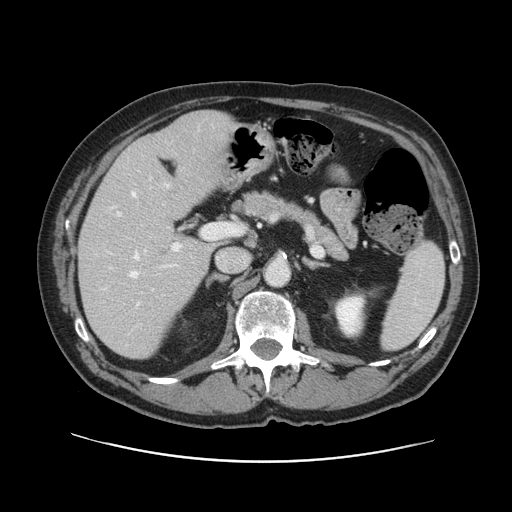
CT image.
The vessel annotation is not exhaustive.
{
  "hepatic_vessel": [
    "box=[163, 265, 172, 266]",
    "box=[117, 211, 120, 215]",
    "box=[112, 206, 116, 207]",
    "box=[137, 303, 138, 305]",
    "box=[132, 191, 134, 195]",
    "box=[130, 271, 136, 277]",
    "box=[171, 243, 180, 250]",
    "box=[134, 252, 137, 258]"
  ]
}